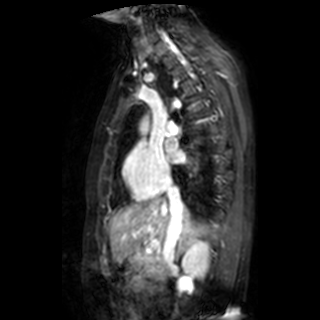

MRI | Heart
{"left_atrium": ["(left=164, top=139, right=185, bottom=162)"]}